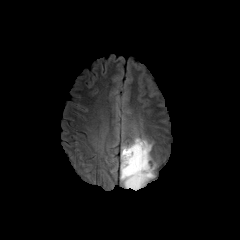
FLAIR MRI.
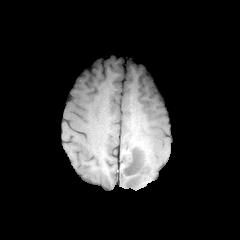
T1-weighted MR image.
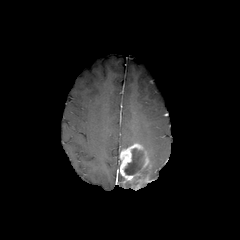
Post-contrast T1-weighted MRI.
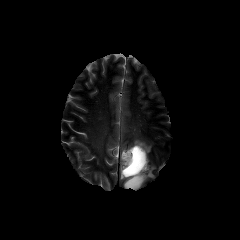
T2-weighted MR.
Non-enhancing tumor core: bbox=[124, 148, 144, 174].
Edema: bbox=[121, 136, 152, 162]; bbox=[149, 164, 156, 179].
Enhancing tumor: bbox=[119, 143, 152, 189].